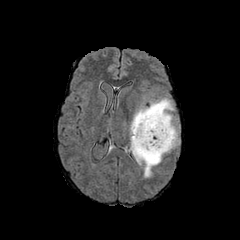
FLAIR magnetic resonance.
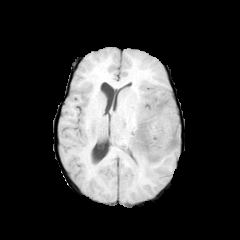
Same slice, T1-weighted MR image.
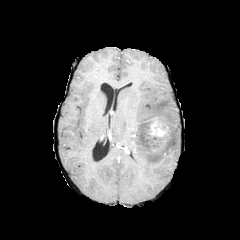
Post-contrast T1-weighted magnetic resonance.
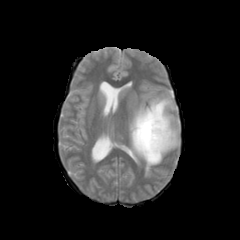
Same slice, T2-weighted MR.
Brain
Enhancing tumor: box=[148, 118, 167, 141].
Edema: box=[128, 94, 180, 177].
Non-enhancing tumor core: box=[154, 116, 167, 126]; box=[128, 115, 168, 153].